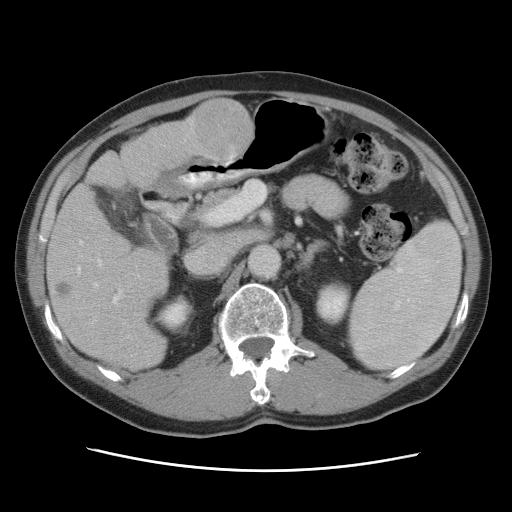

Liver, CT scan slice

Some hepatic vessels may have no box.
hepatic_vessel:
  - x1=126, y1=336, x2=129, y2=337
  - x1=137, y1=276, x2=138, y2=277
  - x1=79, y1=241, x2=82, y2=244
  - x1=93, y1=283, x2=97, y2=287
  - x1=113, y1=288, x2=122, y2=304
  - x1=77, y1=267, x2=79, y2=275
  - x1=97, y1=259, x2=101, y2=266
liver_tumor:
  - x1=194, y1=99, x2=248, y2=157